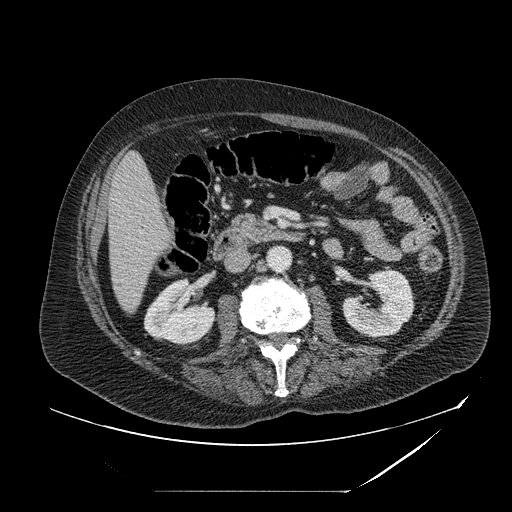 Image size 512x512; CT
Segmented structures:
* pancreas: <bbox>227, 214, 271, 243</bbox>